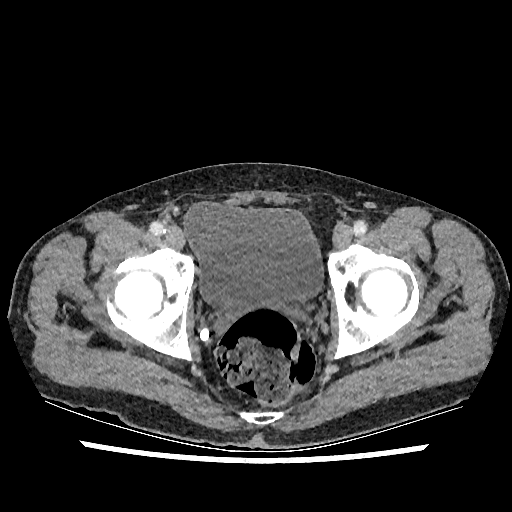 Pelvis | Computed tomography
The urinary bladder lies within {"x1": 184, "y1": 201, "x2": 323, "y2": 329}.